FLAIR magnetic resonance.
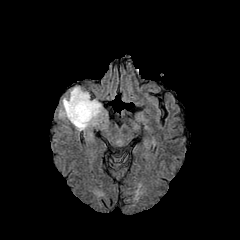
T1-weighted MRI.
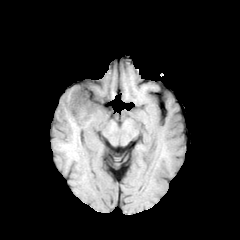
Post-contrast T1-weighted MRI.
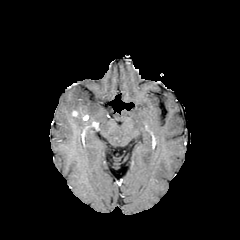
T2-weighted MR.
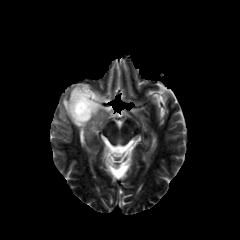
Head; Image size 240x240
Enhancing tumor: (x1=82, y1=113, x2=89, y2=120), (x1=71, y1=110, x2=78, y2=117).
Edema: (x1=58, y1=86, x2=101, y2=130).